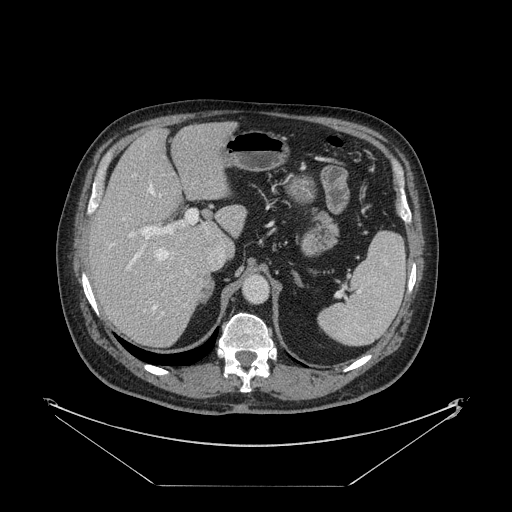
Image size 512x512; CT scan slice

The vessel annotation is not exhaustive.
hepatic_vessel:
  - (169, 230, 171, 232)
  - (142, 226, 150, 237)
  - (127, 254, 137, 268)
  - (152, 305, 155, 309)
  - (129, 233, 133, 235)
  - (161, 312, 162, 313)
liver_tumor:
  - (198, 275, 211, 297)